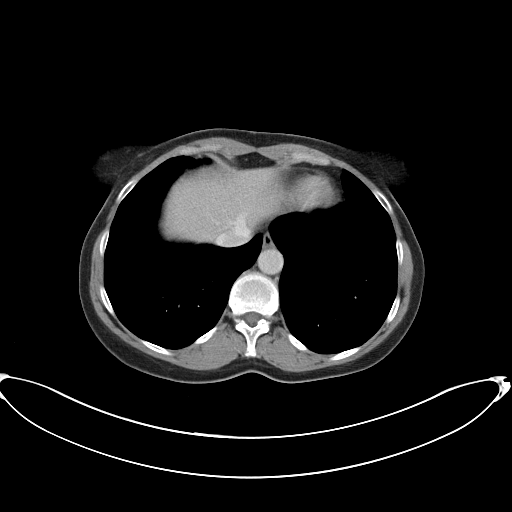 CT. 512x512 px. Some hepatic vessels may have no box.
3 hepatic vessel regions are bounded by [x1=230, y1=217, x2=247, y2=236], [x1=246, y1=209, x2=249, y2=209], [x1=217, y1=235, x2=225, y2=243].